FLAIR magnetic resonance.
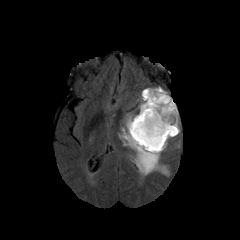
T1-weighted MRI.
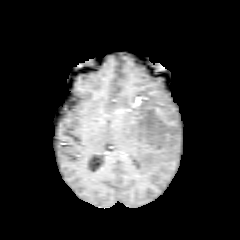
Post-contrast T1-weighted MR.
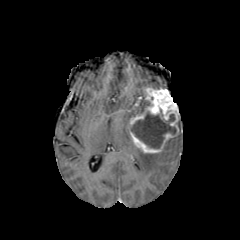
T2-weighted MR image.
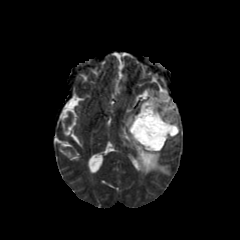
2 edema regions are located at l=121, t=114, r=168, b=175; l=139, t=101, r=145, b=112. The enhancing tumor appears at l=128, t=86, r=179, b=153. The non-enhancing tumor core is located at l=131, t=112, r=176, b=148.